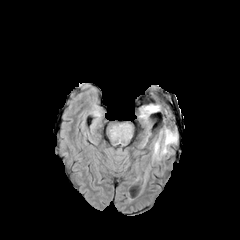
FLAIR MR.
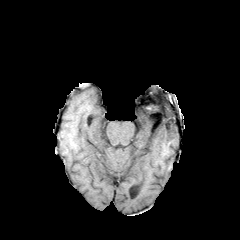
Same slice, T1-weighted MR image.
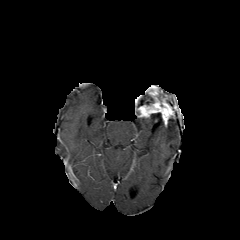
Post-contrast T1-weighted MR.
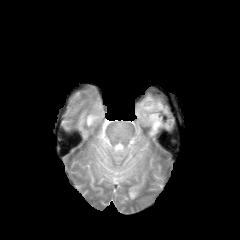
Same slice, T2-weighted MRI.
Head.
Enhancing tumor = {"x1": 139, "y1": 102, "x2": 170, "y2": 117}.
Edema = {"x1": 153, "y1": 127, "x2": 174, "y2": 157}.